Brain
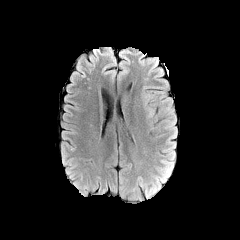
FLAIR MR image.
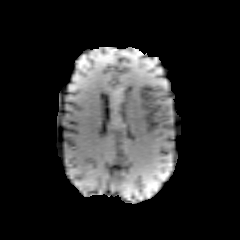
T1-weighted MRI.
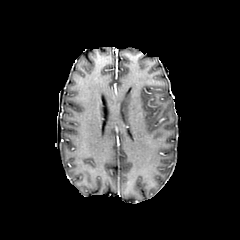
Post-contrast T1-weighted MR of the same slice.
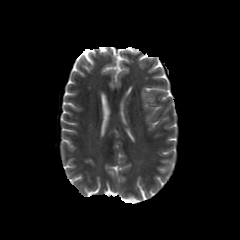
T2-weighted MR image of the same slice.
Edema — 166 116 177 142, 164 106 173 114.